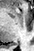

Medial temporal lobe | MRI
Posterior hippocampus: [11, 43, 18, 45].